CT scan slice; 512x512; Slice 34 of 73 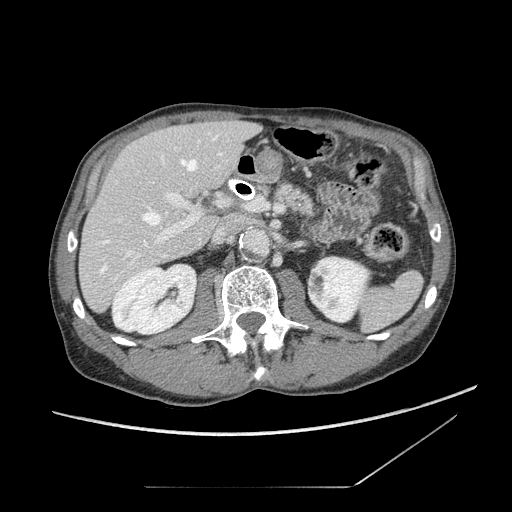
The pancreas is located at l=277, t=186, r=315, b=218.